512x512. CT image. Field of view 500 mm wide, 2.50 mm slice spacing.
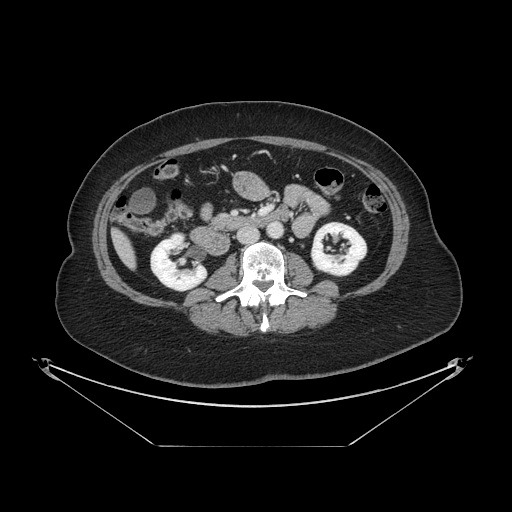
Segmented structures:
- pancreas: box(212, 214, 242, 229)